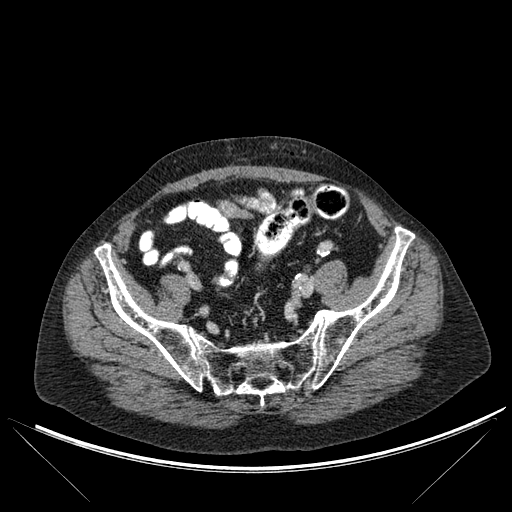
CT. Bone: bounding box 94,227,414,405.